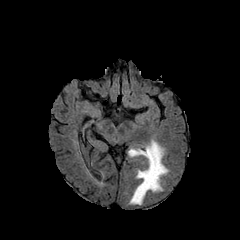
FLAIR MR.
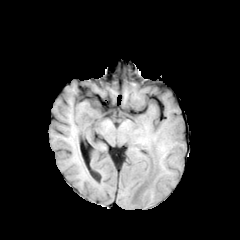
T1-weighted MRI.
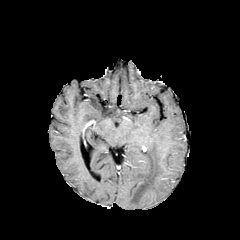
Same slice, post-contrast T1-weighted MRI.
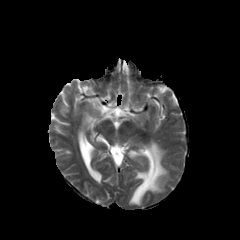
T2-weighted magnetic resonance of the same slice.
Image size 240x240, Brain
The edema is located at (left=128, top=139, right=168, bottom=205).